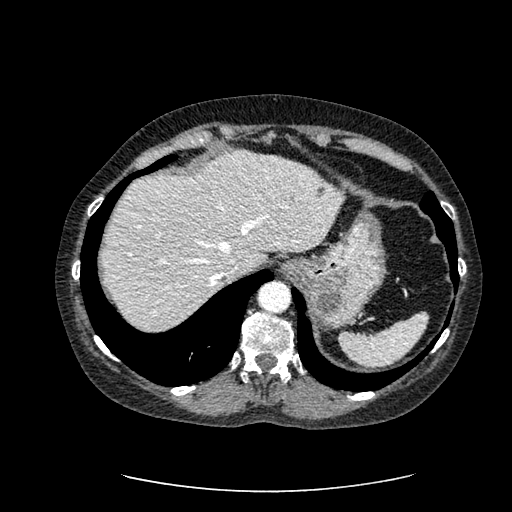

Computed tomography
The hepatic lesion is at [315,186,324,197]. The liver lies within [102,151,339,329].